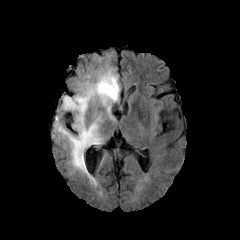
FLAIR MR image.
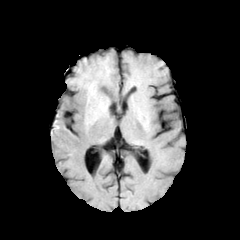
T1-weighted MR image of the same slice.
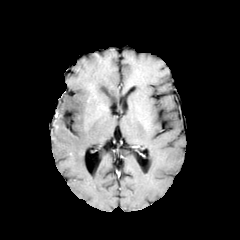
Post-contrast T1-weighted MRI.
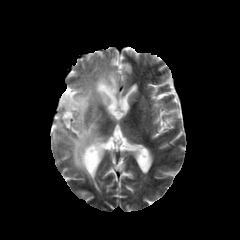
Same slice, T2-weighted magnetic resonance.
edema: x1=53 y1=66 x2=119 y2=183